512x512; CT

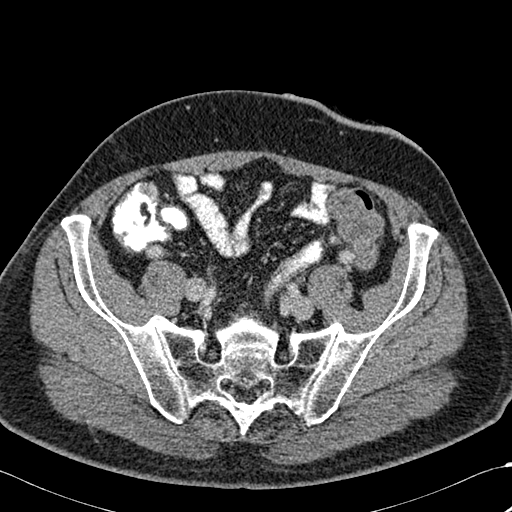
bone:
  - {"x1": 61, "y1": 215, "x2": 437, "y2": 433}